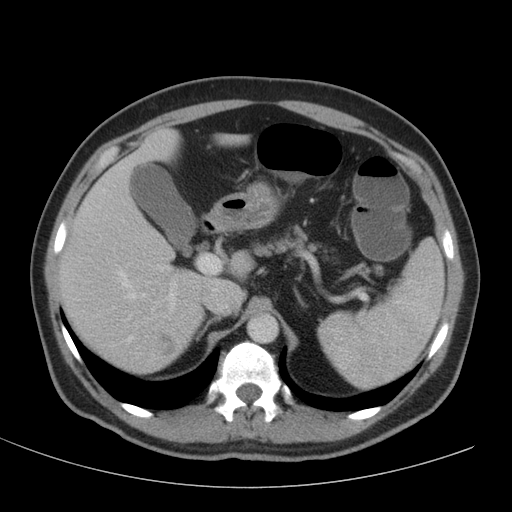
512x512 px | CT scan slice

Hepatic lesion = bbox(157, 330, 176, 356).
Liver = bbox(231, 253, 247, 272); bbox(57, 130, 244, 372).